Computed tomography 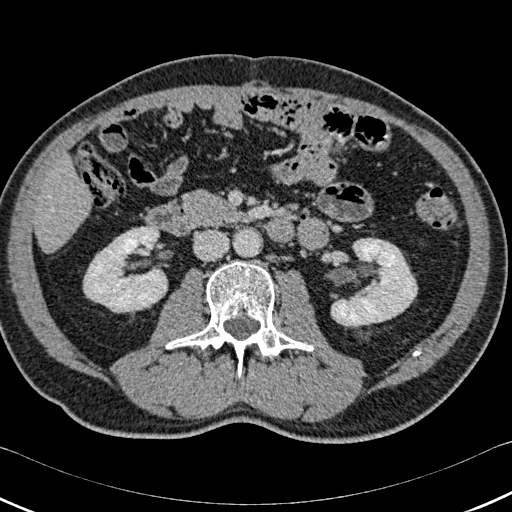
• kidney: l=331, t=238, r=416, b=325; l=84, t=226, r=166, b=311
• bone: l=166, t=261, r=313, b=377
• liver: l=35, t=158, r=92, b=252